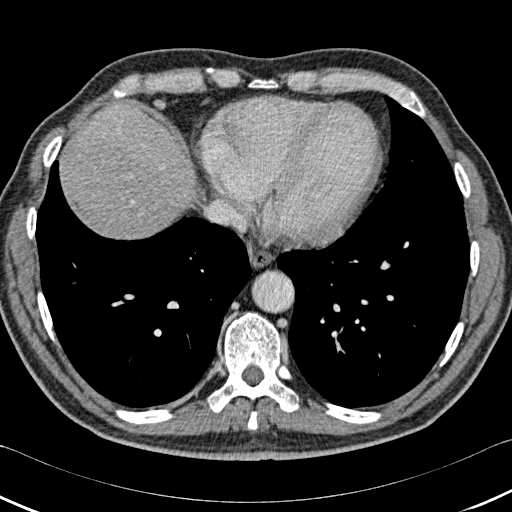
CT slice
14 bone regions are bounded by 455:163:470:197, 37:292:54:340, 398:91:424:116, 114:85:127:97, 248:412:257:428, 208:313:298:412, 326:404:380:423, 249:80:277:87, 279:366:290:378, 440:322:463:366, 26:207:36:238, 43:136:61:166, 470:241:479:275, 116:410:172:423. The liver is located at 70:108:203:238. 2 lung regions are bounded by 272:95:469:408, 35:160:252:407.